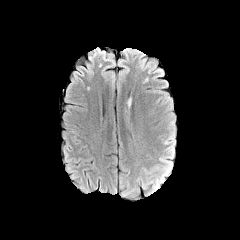
FLAIR MR image.
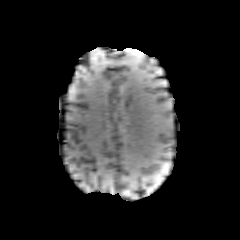
T1-weighted MR.
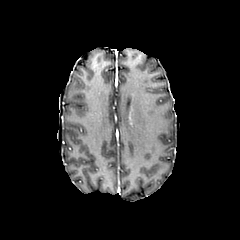
Same slice, post-contrast T1-weighted magnetic resonance.
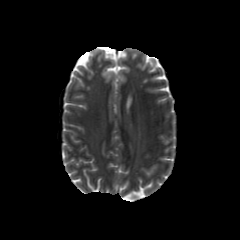
T2-weighted MR image of the same slice.
Head, Image size 240x240
{
  "edema": [
    "169, 118, 175, 139"
  ]
}